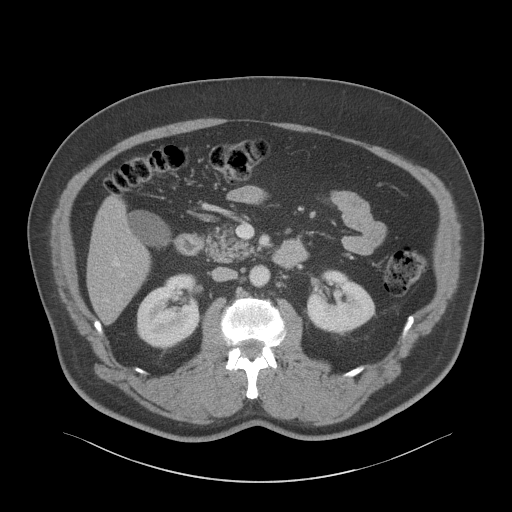
Computed tomography.
liver: box=[87, 201, 149, 319] | kidney: box=[138, 275, 198, 346]; box=[307, 271, 373, 331]